FLAIR MR image.
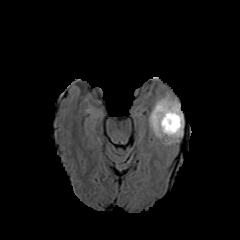
T1-weighted MRI.
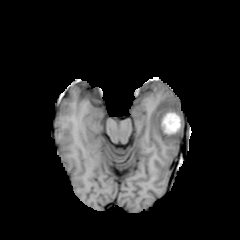
Post-contrast T1-weighted MR image.
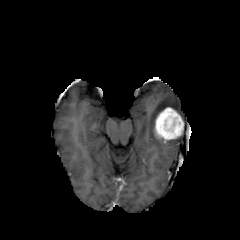
T2-weighted MRI.
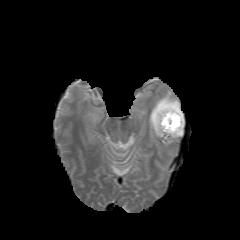
Brain
Annotated regions:
- non-enhancing tumor core: {"x1": 153, "y1": 100, "x2": 177, "y2": 130}
- enhancing tumor: {"x1": 161, "y1": 113, "x2": 180, "y2": 133}
- edema: {"x1": 144, "y1": 90, "x2": 184, "y2": 149}